Computed tomography. Image size 512x512.

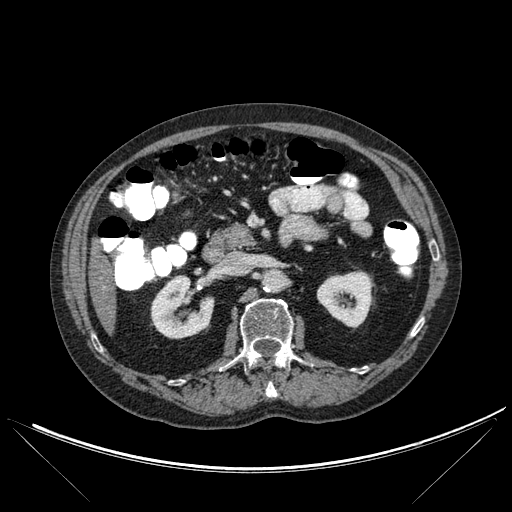
{
  "liver": [
    "[x1=89, y1=238, x2=118, y2=335]"
  ],
  "bone": [
    "[x1=411, y1=319, x2=423, y2=336]",
    "[x1=266, y1=382, x2=276, y2=396]",
    "[x1=229, y1=299, x2=293, y2=366]",
    "[x1=352, y1=367, x2=365, y2=373]"
  ],
  "kidney": [
    "[x1=151, y1=276, x2=213, y2=338]",
    "[x1=317, y1=272, x2=371, y2=326]"
  ]
}